CT | Slice 525/605
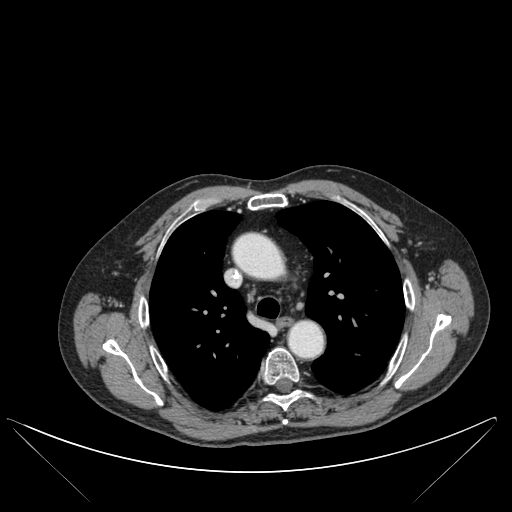 <segmentation>
  <bone>rect(395, 314, 451, 387); rect(403, 279, 414, 309); rect(386, 336, 406, 379); rect(103, 339, 162, 404); rect(264, 348, 299, 384); rect(362, 211, 382, 237); rect(248, 193, 287, 209); rect(264, 390, 310, 409); rect(138, 297, 148, 326); rect(150, 347, 166, 378)</bone>
  <lung>rect(150, 211, 269, 409); rect(276, 201, 404, 393); rect(257, 298, 279, 317)</lung>
</segmentation>